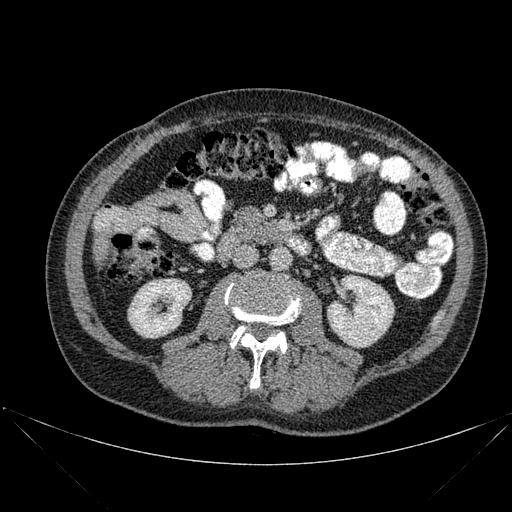 Image size 512x512 | CT image

liver: box=[93, 230, 111, 259] | bone: box=[230, 326, 288, 388]; box=[224, 280, 299, 324] | kidney: box=[128, 279, 191, 337]; box=[328, 275, 393, 347]